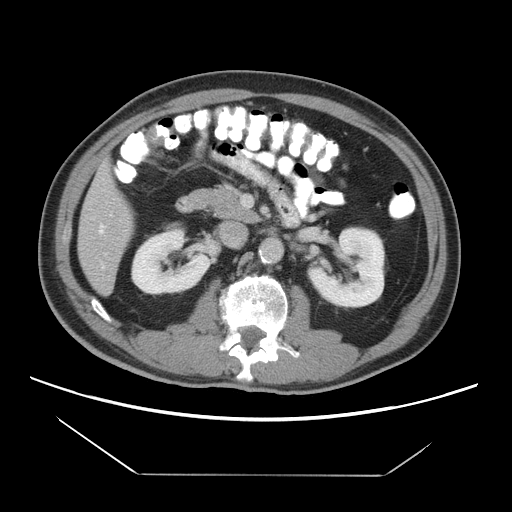
CT scan slice

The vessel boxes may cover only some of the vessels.
Hepatic vessel: bounding box box(110, 198, 114, 203); box(104, 252, 106, 255); box(106, 202, 108, 203); box(110, 213, 112, 215); box(99, 224, 105, 233); box(91, 217, 94, 219); box(100, 261, 104, 268).